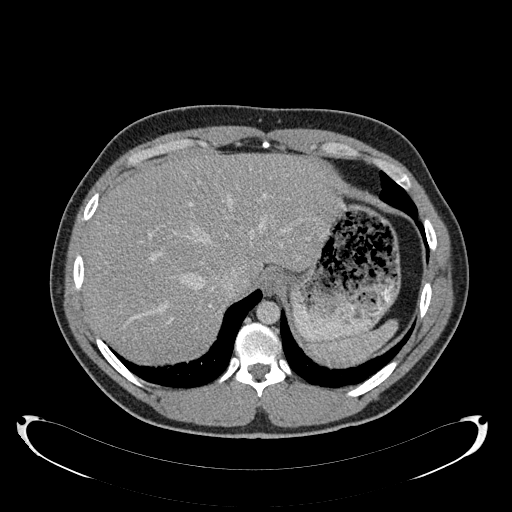
Abdomen | CT
* liver: 83 154 339 361